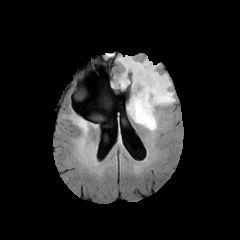
FLAIR MRI.
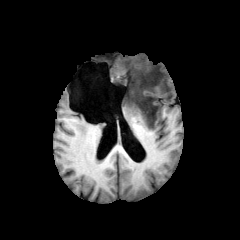
T1-weighted MR image.
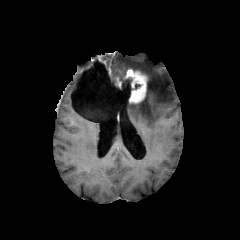
Same slice, post-contrast T1-weighted MR image.
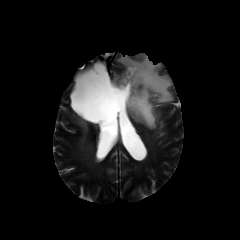
T2-weighted MR image of the same slice.
The edema lies within 116 56 174 130. The enhancing tumor is bounded by 125 69 147 103. 2 non-enhancing tumor core regions appear at 114 70 131 91, 138 70 151 108.